FLAIR MR image.
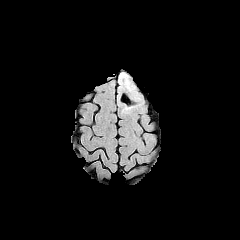
T1-weighted MR image.
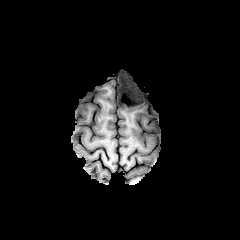
Post-contrast T1-weighted magnetic resonance.
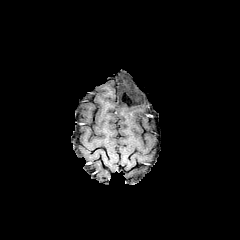
T2-weighted MR image.
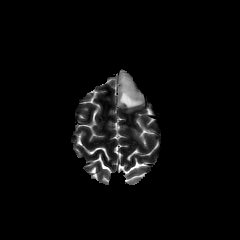
Edema: bbox(118, 72, 143, 111).
Non-enhancing tumor core: bbox(122, 79, 135, 97).